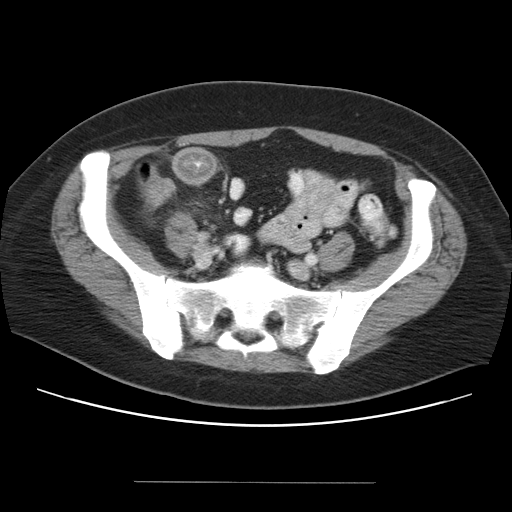 512x512 px; CT scan slice

Findings:
- colon tumor: 144:177:173:205